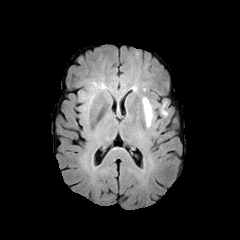
FLAIR magnetic resonance.
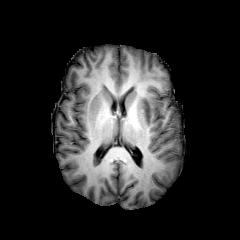
T1-weighted MRI of the same slice.
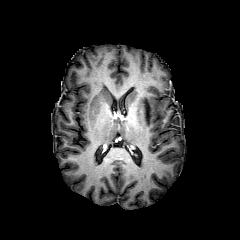
Post-contrast T1-weighted MR image.
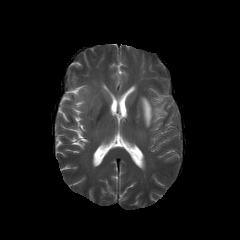
T2-weighted MRI.
2 edema regions are bounded by x1=157 y1=102 x2=167 y2=116, x1=141 y1=97 x2=158 y2=127.